CT scan slice, 512x512 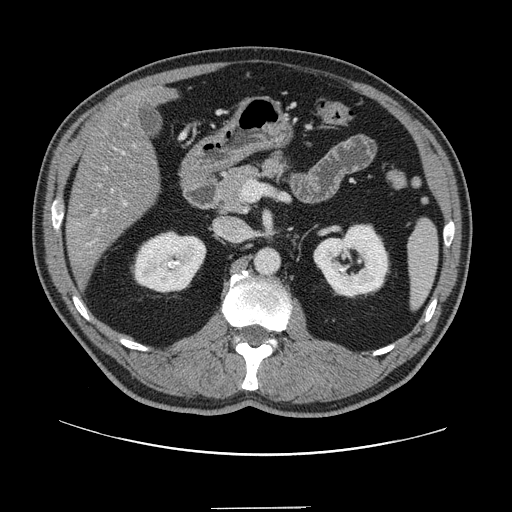 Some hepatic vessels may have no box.
{
  "hepatic_vessel": [
    "(left=134, top=145, right=135, bottom=147)",
    "(left=105, top=168, right=107, bottom=171)",
    "(left=122, top=151, right=124, bottom=154)",
    "(left=99, top=185, right=100, bottom=186)",
    "(left=124, top=202, right=126, bottom=205)",
    "(left=112, top=190, right=113, bottom=192)",
    "(left=93, top=210, right=97, bottom=215)",
    "(left=104, top=210, right=105, bottom=211)"
  ],
  "liver_tumor": [
    "(left=69, top=215, right=100, bottom=241)"
  ]
}